CT slice, Slice 64/117, 512x512 px, Field of view 460 mm wide, 2.50 mm slice spacing 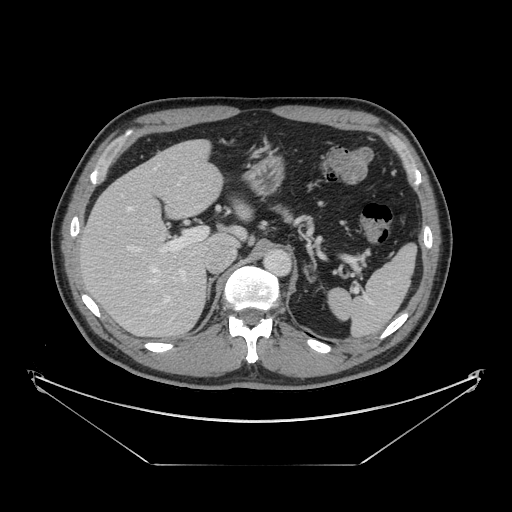

The pancreas lies within [x1=272, y1=203, x2=294, y2=220].